Image size 240x240, Head, Field of view 240x240 mm, Slice 75 of 155
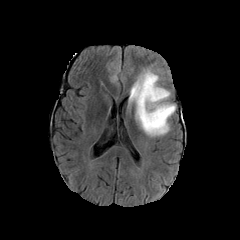
FLAIR magnetic resonance.
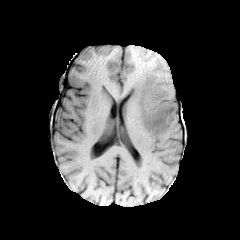
T1-weighted MR.
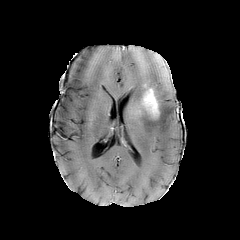
Same slice, post-contrast T1-weighted MRI.
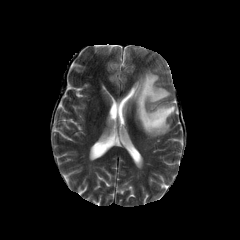
T2-weighted magnetic resonance of the same slice.
The enhancing tumor lies within [143, 84, 160, 120]. The edema appears at [128, 65, 176, 136].